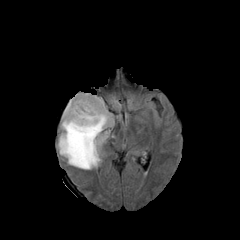
FLAIR magnetic resonance.
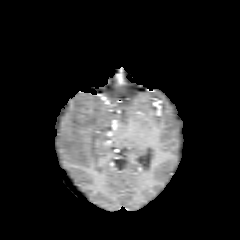
T1-weighted MR.
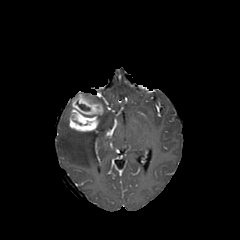
Post-contrast T1-weighted MR image.
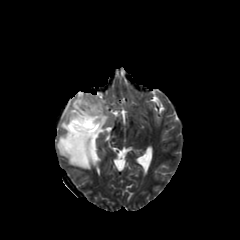
T2-weighted MRI.
Brain.
Edema = (left=58, top=97, right=113, bottom=169).
Enhancing tumor = (left=66, top=93, right=103, bottom=131).
Non-enhancing tumor core = (left=76, top=102, right=89, bottom=110).